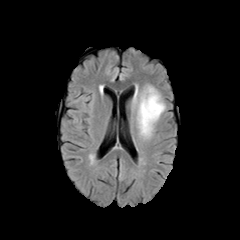
FLAIR MR.
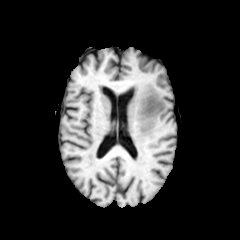
Same slice, T1-weighted MR image.
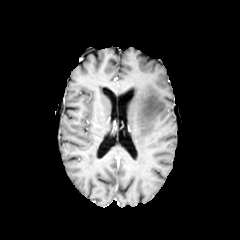
Post-contrast T1-weighted MR of the same slice.
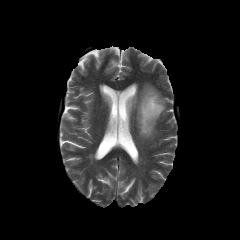
T2-weighted MRI of the same slice.
240x240 px
edema: (133, 86, 165, 136)